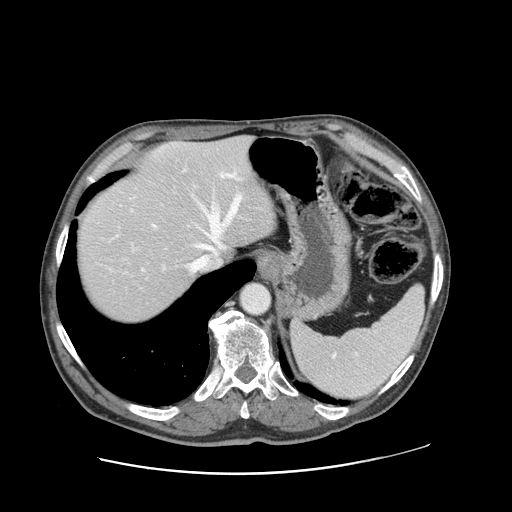

Image size 512x512 | CT image
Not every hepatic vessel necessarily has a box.
9 hepatic vessel regions are located at box=[142, 269, 143, 271]; box=[220, 174, 236, 177]; box=[203, 207, 205, 210]; box=[190, 262, 194, 268]; box=[205, 195, 240, 241]; box=[218, 244, 222, 247]; box=[163, 266, 163, 269]; box=[153, 225, 155, 227]; box=[198, 245, 216, 253].